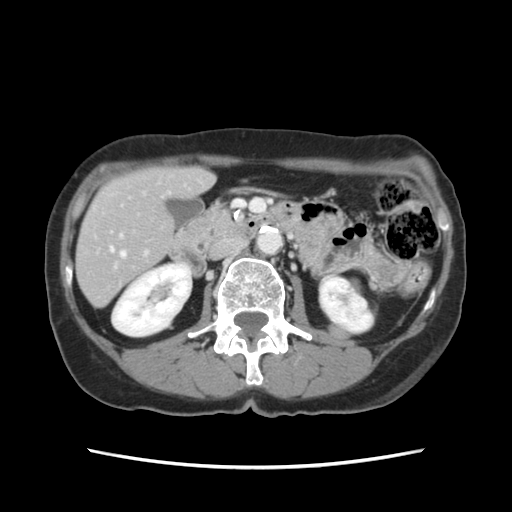
CT slice | 512x512 | Liver
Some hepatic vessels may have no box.
<segmentation>
  <hepatic_vessel>[121,251,125,256], [110,248,113,250], [120,234,122,237], [145,252,146,254]</hepatic_vessel>
</segmentation>